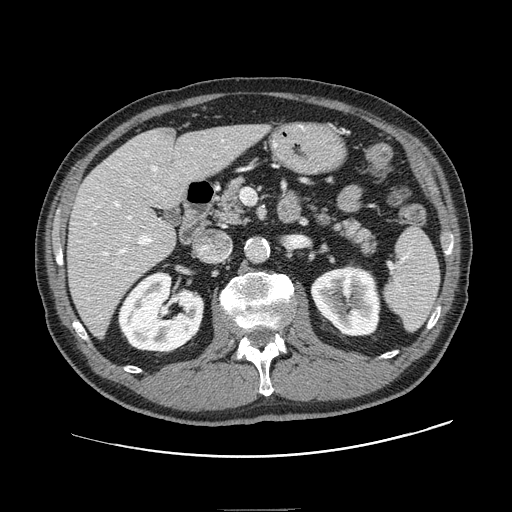

CT image, Abdomen
* pancreas: left=211, top=175, right=248, bottom=227; left=302, top=195, right=378, bottom=256